240x240.
FLAIR MRI.
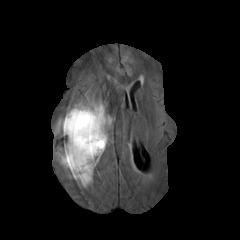
T1-weighted magnetic resonance.
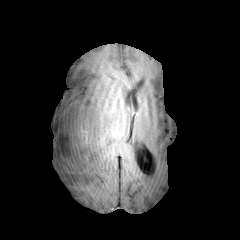
Post-contrast T1-weighted MR image.
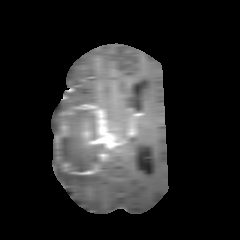
T2-weighted MR image.
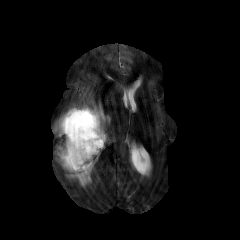
3 enhancing tumor regions appear at 61, 125, 67, 134; 75, 104, 113, 161; 73, 164, 98, 174. The non-enhancing tumor core lies within 53, 109, 104, 176. 3 edema regions are located at 65, 87, 105, 111; 107, 114, 114, 127; 65, 172, 92, 187.